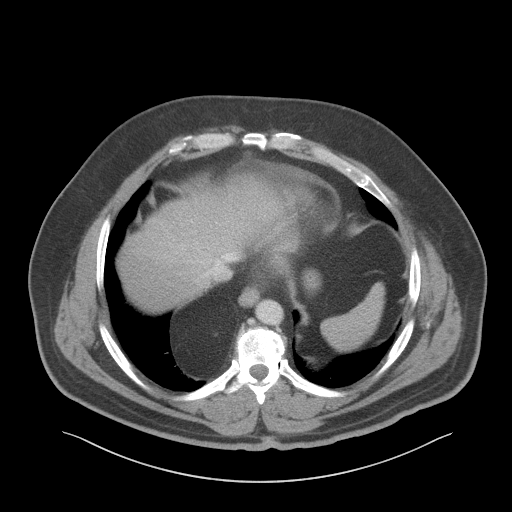
Image size 512x512 | Liver | CT slice
2 liver regions are bounded by left=266, top=181, right=291, bottom=246; left=121, top=185, right=255, bottom=314.